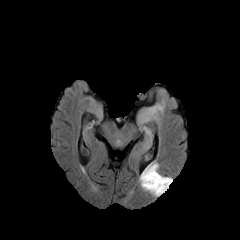
FLAIR magnetic resonance.
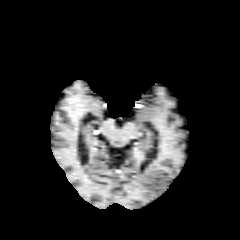
T1-weighted MR image of the same slice.
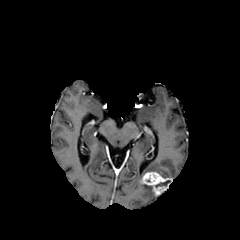
Same slice, post-contrast T1-weighted MRI.
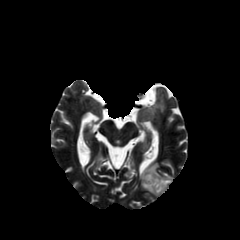
T2-weighted magnetic resonance.
Segmented structures:
• non-enhancing tumor core: 156 180 172 187
• enhancing tumor: 140 172 172 195
• edema: 138 160 164 197